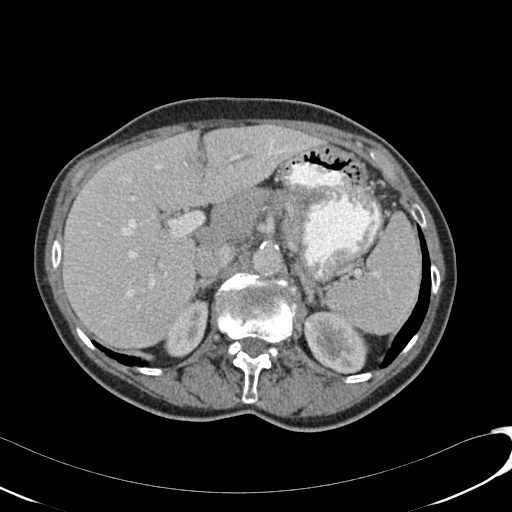
CT slice, Liver
2 kidney regions appear at [x1=167, y1=301, x2=207, y2=355], [x1=305, y1=312, x2=365, y2=373]. The liver is located at [x1=63, y1=124, x2=324, y2=347]. 4 liver lesion regions appear at [x1=213, y1=129, x2=252, y2=164], [x1=150, y1=181, x2=158, y2=187], [x1=188, y1=152, x2=203, y2=173], [x1=101, y1=180, x2=110, y2=193].